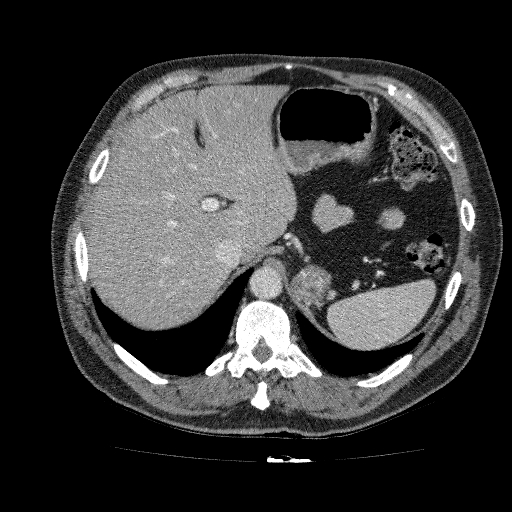
512x512 px; CT
The liver lies within (86, 84, 296, 329).